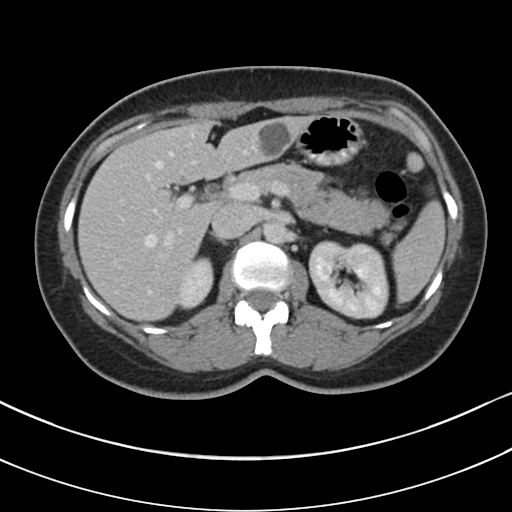 Image size 512x512. Computed tomography.

The pancreas is located at 223 162 404 243.